Brain; Slice 104/155
FLAIR MR image.
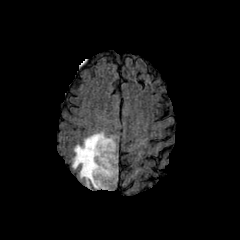
T1-weighted MR image.
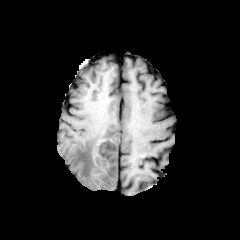
Post-contrast T1-weighted MR image.
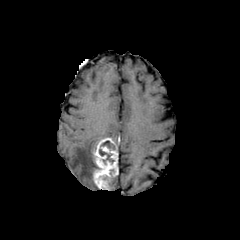
T2-weighted MR.
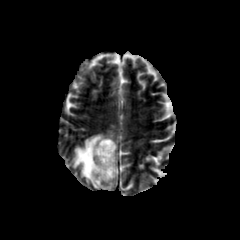
{
  "enhancing_tumor": [
    "left=92, top=137, right=118, bottom=190"
  ],
  "edema": [
    "left=71, top=132, right=112, bottom=188"
  ]
}